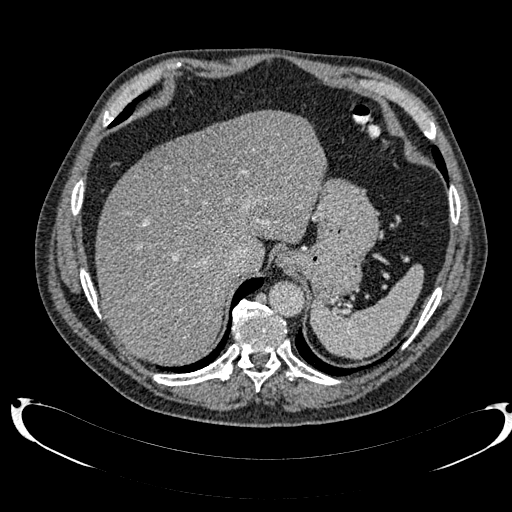

CT image. <segmentation>
  <liver><bbox>96, 110, 326, 363</bbox>, <bbox>149, 138, 180, 153</bbox></liver>
  <hepatic_lesion><bbox>137, 118, 267, 221</bbox></hepatic_lesion>
</segmentation>